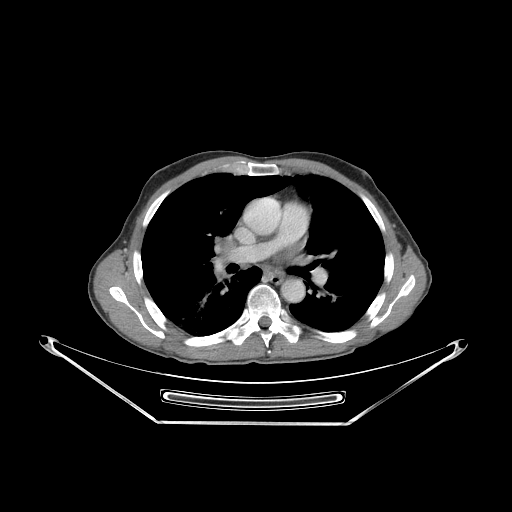
CT
9 bone regions are bounded by l=133, t=252, r=142, b=283; l=109, t=287, r=165, b=338; l=143, t=193, r=166, b=225; l=367, t=275, r=414, b=326; l=319, t=330, r=356, b=342; l=363, t=196, r=384, b=229; l=247, t=162, r=275, b=175; l=185, t=285, r=299, b=346; l=385, t=254, r=393, b=281. The lung is located at l=141, t=173, r=384, b=335.